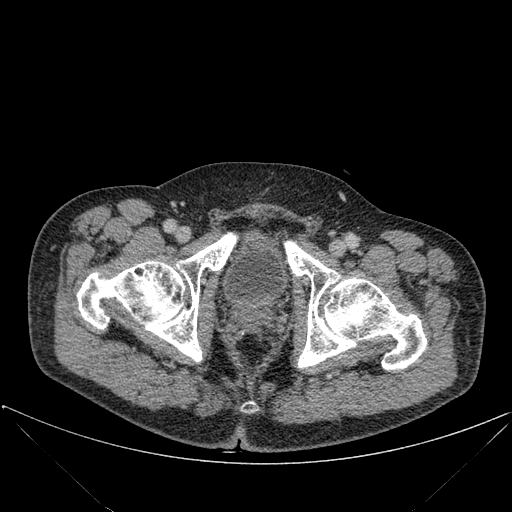 CT image

3 bone regions are located at (left=284, top=241, right=426, bottom=369), (left=77, top=233, right=236, bottom=361), (left=242, top=402, right=255, bottom=411).